240x240 | Image width 240 mm | Brain
FLAIR MR.
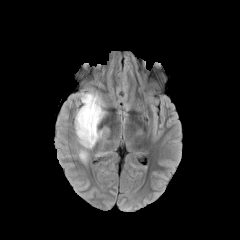
T1-weighted MR image.
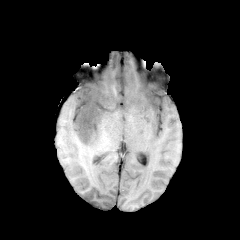
Post-contrast T1-weighted MR image.
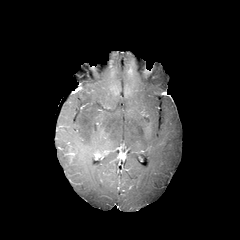
T2-weighted magnetic resonance.
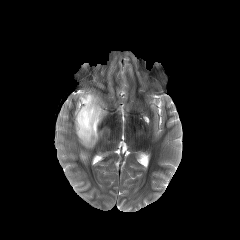
Edema: (left=80, top=151, right=87, bottom=159), (left=74, top=89, right=107, bottom=148).